CT, Abdomen
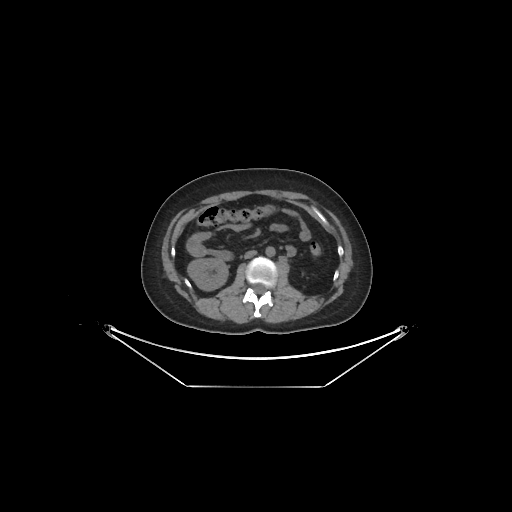
kidney:
  - <bbox>188, 259, 227, 290</bbox>